Slice index 502; CT image; 512x512 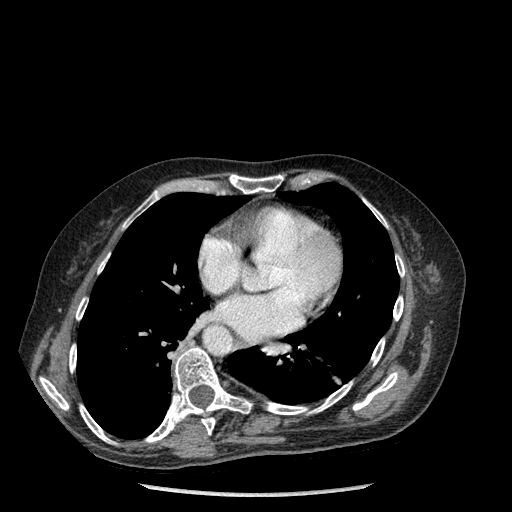

Segmented structures:
• lung: (left=77, top=192, right=247, bottom=439), (left=228, top=182, right=399, bottom=404)
• bone: (left=40, top=377, right=68, bottom=410), (left=145, top=346, right=252, bottom=442), (left=97, top=253, right=109, bottom=273), (left=395, top=254, right=404, bottom=276), (left=362, top=198, right=387, bottom=227), (left=122, top=191, right=159, bottom=228), (left=79, top=405, right=114, bottom=443), (left=371, top=338, right=384, bottom=366), (left=393, top=296, right=403, bottom=320), (left=76, top=297, right=88, bottom=320), (left=266, top=381, right=352, bottom=414), (left=69, top=344, right=76, bottom=372), (left=229, top=174, right=283, bottom=193), (left=353, top=372, right=398, bottom=410)